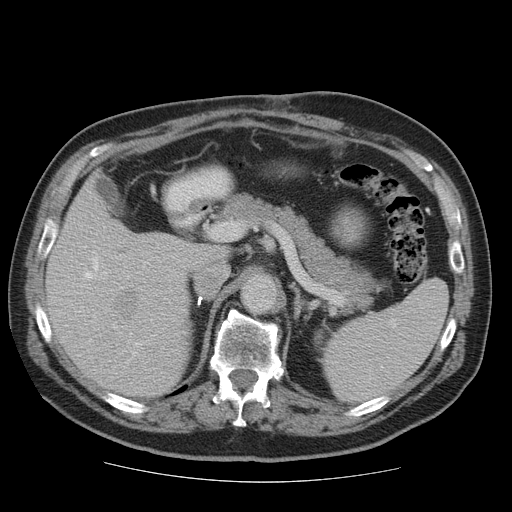

CT, Abdomen

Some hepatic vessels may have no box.
Hepatic vessel — box=[133, 352, 136, 355]; box=[175, 273, 176, 274]; box=[89, 339, 91, 341]; box=[143, 352, 144, 355]; box=[84, 247, 98, 278]; box=[102, 272, 105, 275]; box=[91, 312, 96, 322]; box=[128, 340, 130, 342]; box=[135, 343, 139, 346]; box=[174, 241, 178, 242]; box=[166, 266, 170, 270]; box=[130, 332, 131, 335]; box=[83, 246, 86, 247]; box=[120, 287, 122, 288].
Liver tumor — box=[111, 288, 138, 325].